Image size 240x240, Image width 240 mm, Slice index 121
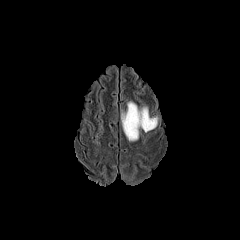
FLAIR MR.
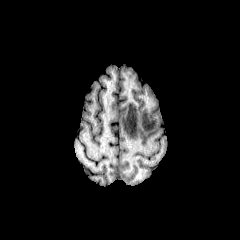
T1-weighted MRI of the same slice.
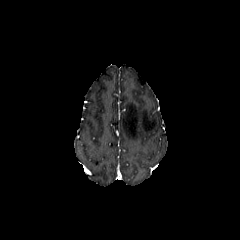
Post-contrast T1-weighted MR.
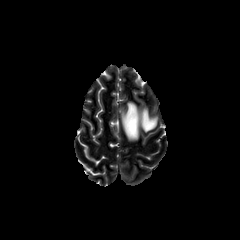
T2-weighted MR.
The edema lies within (x1=121, y1=101, x2=156, y2=141).